CT scan slice; 512x512 px; Image width 344 mm

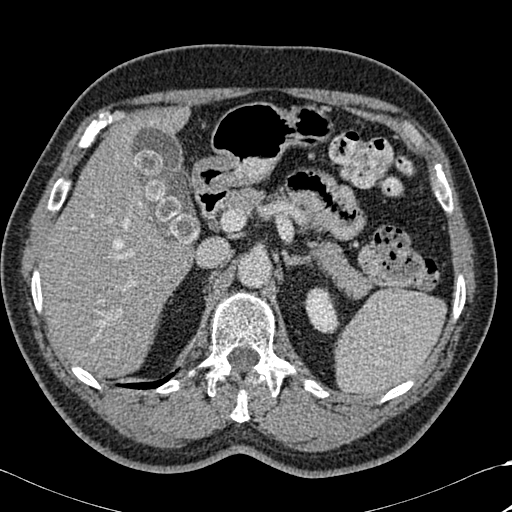
The kidney lies within (306,289,336,331). 11 bone regions appear at (157,380,178,393), (48,179,68,210), (305,380,328,397), (231,390,249,422), (79,121,104,147), (382,381,412,401), (454,276,465,317), (435,170,452,211), (32,272,41,310), (201,293,294,395), (73,367,99,388). The lung is bounded by (117,370,177,389). 2 liver regions are located at (135,107,189,134), (39,126,191,377).